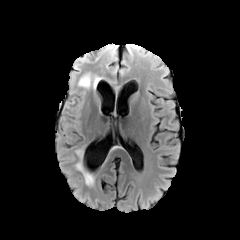
FLAIR magnetic resonance.
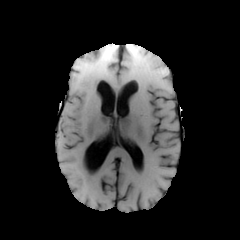
Same slice, T1-weighted MR.
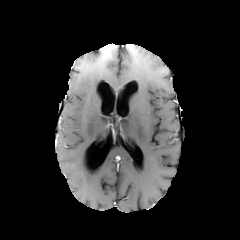
Post-contrast T1-weighted MR image.
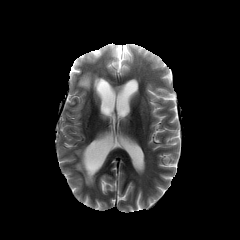
T2-weighted MRI.
Brain.
The non-enhancing tumor core is located at 104 46 115 55. 4 edema regions appear at 76 163 94 185, 124 50 131 65, 104 50 118 71, 78 73 101 89.